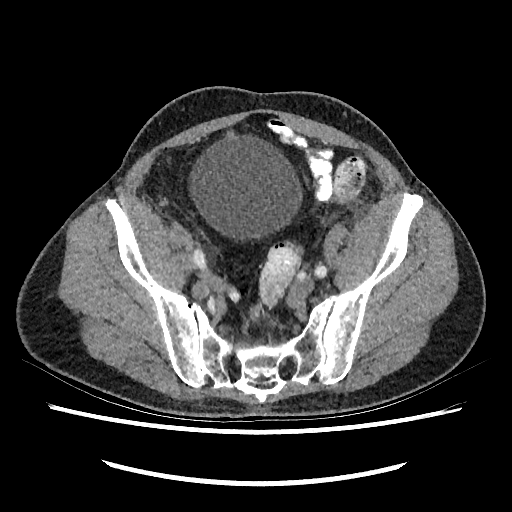 CT image
The urinary bladder appears at bbox(189, 131, 302, 240).